Head | Image size 240x240 | Slice 80 of 155
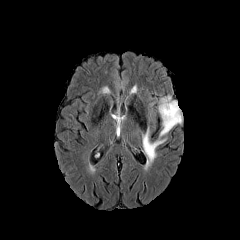
FLAIR MRI.
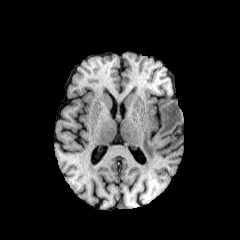
T1-weighted magnetic resonance.
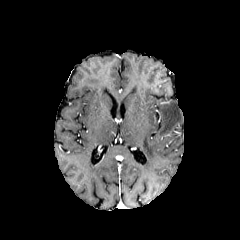
Post-contrast T1-weighted MR of the same slice.
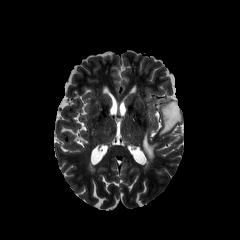
T2-weighted MR image.
edema: [159,101,183,136], [142,127,165,166]